Computed tomography. Slice 40/105. Abdomen.

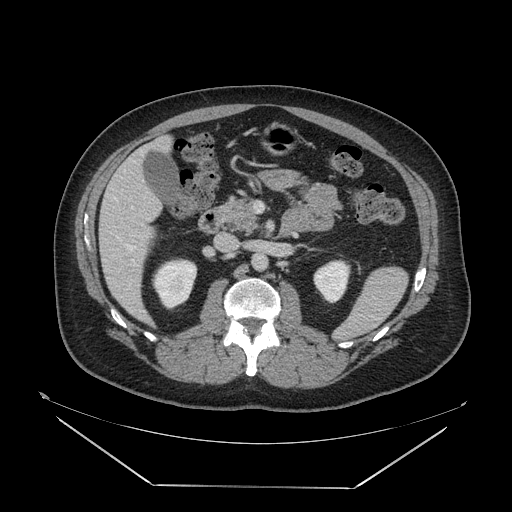
The pancreas appears at box=[223, 201, 254, 228].